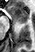 Medial temporal lobe | MRI
• posterior hippocampus: {"x1": 19, "y1": 24, "x2": 21, "y2": 25}
• anterior hippocampus: {"x1": 10, "y1": 6, "x2": 28, "y2": 23}